Head, Image size 240x240
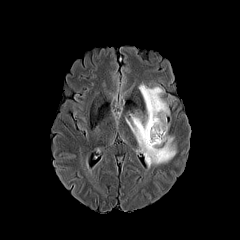
FLAIR magnetic resonance.
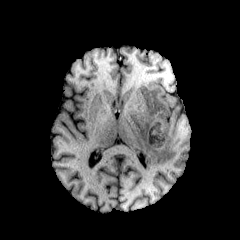
T1-weighted MR image.
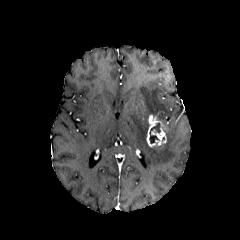
Post-contrast T1-weighted MR image.
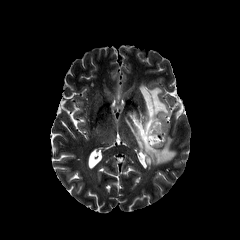
Same slice, T2-weighted MRI.
{
  "edema": [
    "[x1=125, y1=114, x2=175, y2=168]",
    "[x1=139, y1=83, x2=170, y2=121]"
  ],
  "enhancing_tumor": [
    "[x1=146, y1=114, x2=168, y2=147]"
  ],
  "non-enhancing_tumor_core": [
    "[x1=149, y1=123, x2=160, y2=143]"
  ]
}